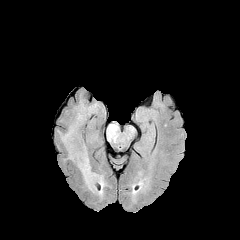
FLAIR MRI.
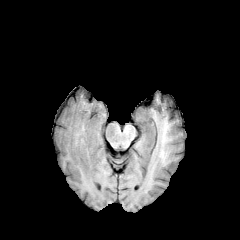
Same slice, T1-weighted MR image.
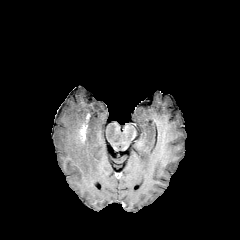
Post-contrast T1-weighted MR image of the same slice.
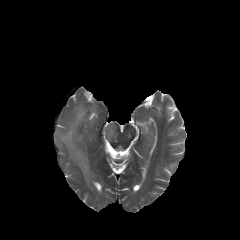
T2-weighted MRI.
The enhancing tumor is bounded by [x1=79, y1=126, x2=85, y2=140]. 2 edema regions appear at [x1=106, y1=124, x2=115, y2=140], [x1=61, y1=104, x2=106, y2=197].